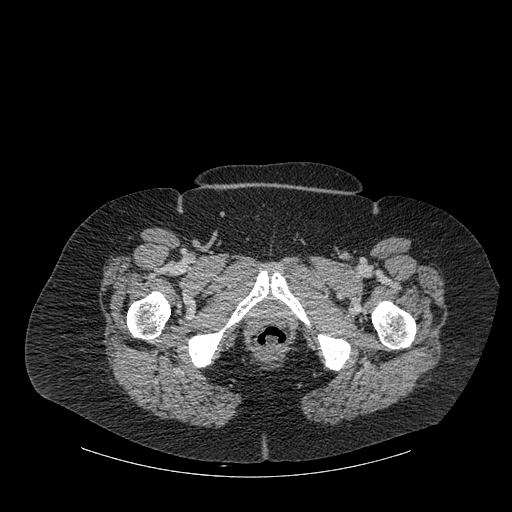 512x512; CT image

4 bone regions are bounded by 188, 271, 309, 367; 127, 291, 170, 339; 372, 301, 415, 348; 318, 334, 350, 370.